Slice 64 of 155. 240x240 px. Field of view 240x240 mm.
FLAIR magnetic resonance.
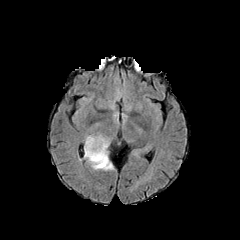
T1-weighted MRI.
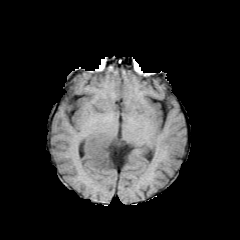
Post-contrast T1-weighted MR.
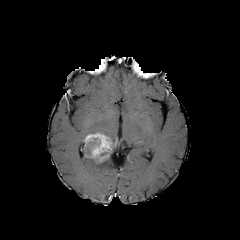
T2-weighted MRI.
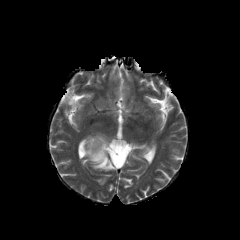
The edema appears at (84, 156, 113, 170). The enhancing tumor lies within (83, 133, 118, 163).